FLAIR MR image.
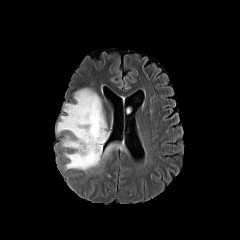
T1-weighted MR image.
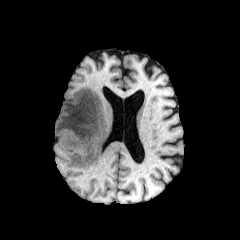
Post-contrast T1-weighted MRI.
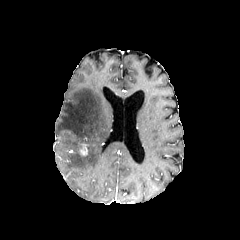
T2-weighted MRI.
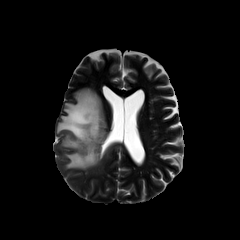
240x240
The edema lies within 57, 89, 109, 170. The enhancing tumor is bounded by 78, 145, 88, 156.